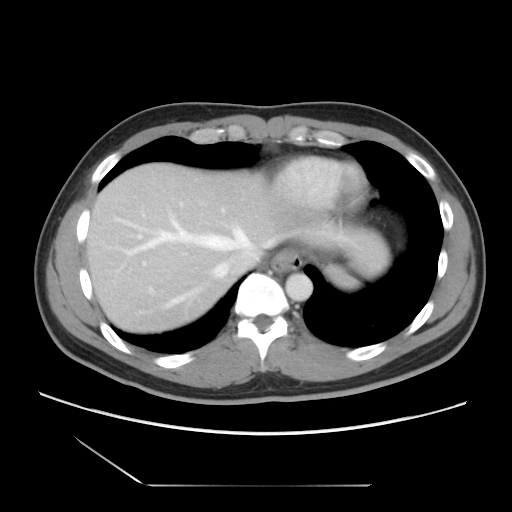

Computed tomography; Abdomen
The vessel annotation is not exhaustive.
Hepatic vessel at x1=129, y1=220, x2=257, y2=259; x1=215, y1=264, x2=226, y2=275; x1=139, y1=235, x2=141, y2=237; x1=173, y1=297, x2=181, y2=301; x1=263, y1=241, x2=268, y2=246.